Chest; Computed tomography 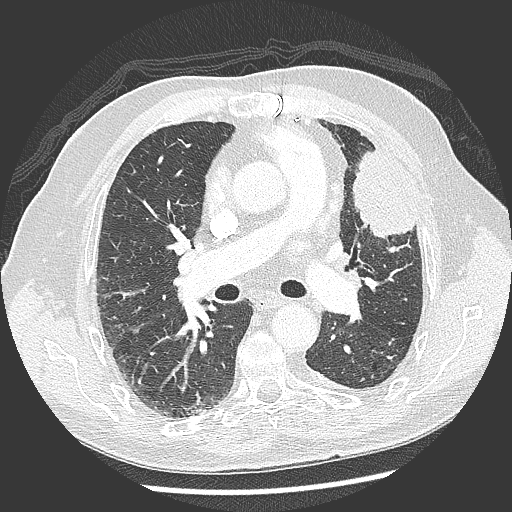
Segmented structures:
* lung tumor: (x1=353, y1=148, x2=415, y2=238)